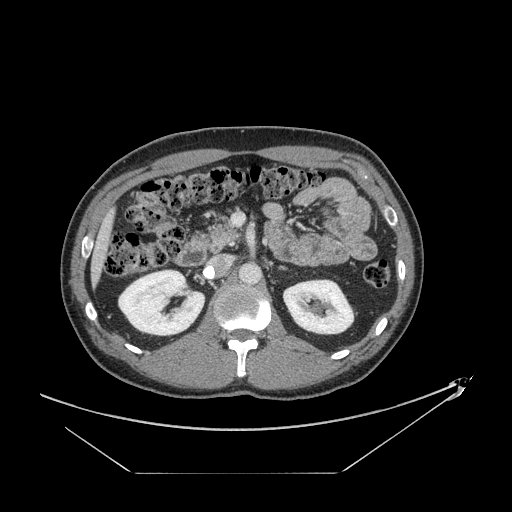 CT image.

Pancreas = 190,219,240,253.